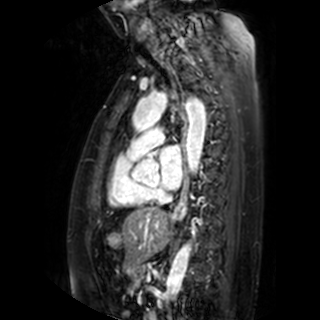
Image size 320x320 | Magnetic resonance | Cardiac
left atrium: 160, 145, 182, 189